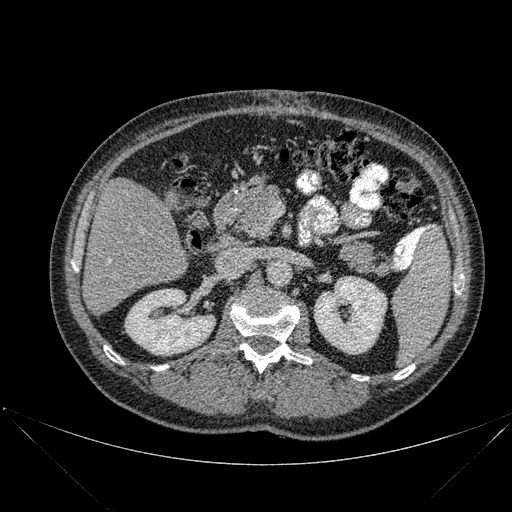 CT, 512x512
liver: x1=165, y1=191, x2=179, y2=204; x1=83, y1=178, x2=188, y2=313 | kidney: x1=125, y1=289, x2=214, y2=355; x1=314, y1=276, x2=386, y2=354 | bone: x1=454, y1=274, x2=463, y2=294; x1=352, y1=375, x2=368, y2=380; x1=104, y1=345, x2=123, y2=363; x1=394, y1=364, x2=414, y2=379; x1=231, y1=293, x2=311, y2=372; x1=154, y1=365, x2=168, y2=370